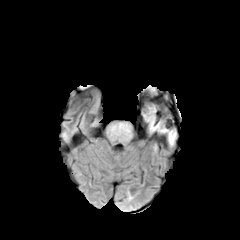
FLAIR magnetic resonance.
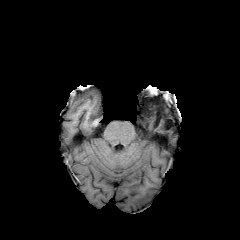
T1-weighted MRI.
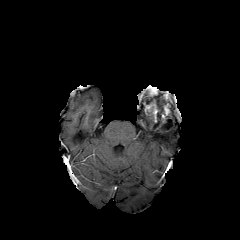
Same slice, post-contrast T1-weighted MR image.
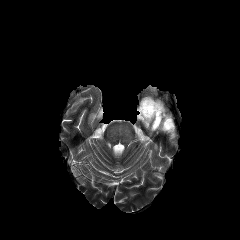
T2-weighted MRI.
Brain
enhancing tumor: x1=144 y1=104 x2=157 y2=121 | edema: x1=144 y1=116 x2=176 y2=144 | non-enhancing tumor core: x1=156 y1=104 x2=166 y2=123